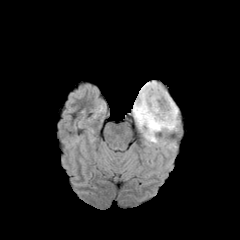
FLAIR MR image.
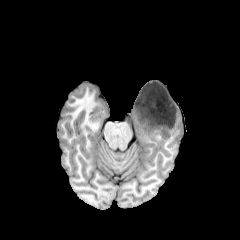
T1-weighted magnetic resonance.
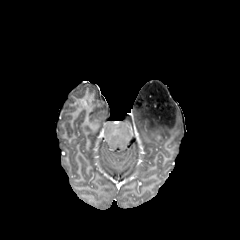
Post-contrast T1-weighted MR.
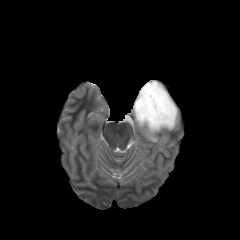
T2-weighted MR image of the same slice.
Brain
edema:
  - 132, 98, 179, 149
non-enhancing_tumor_core:
  - 134, 81, 176, 127